Computed tomography

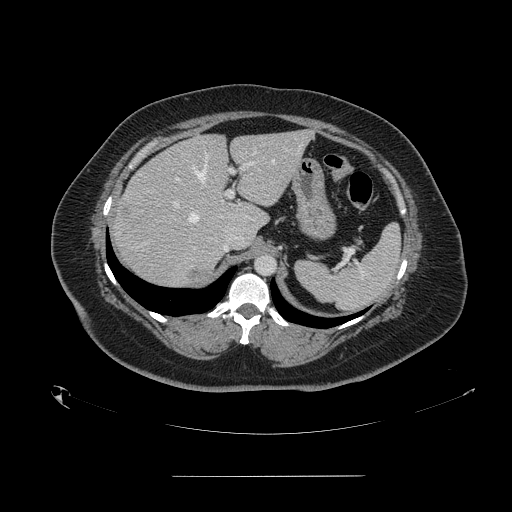 The spleen lies within l=295, t=224, r=400, b=310.